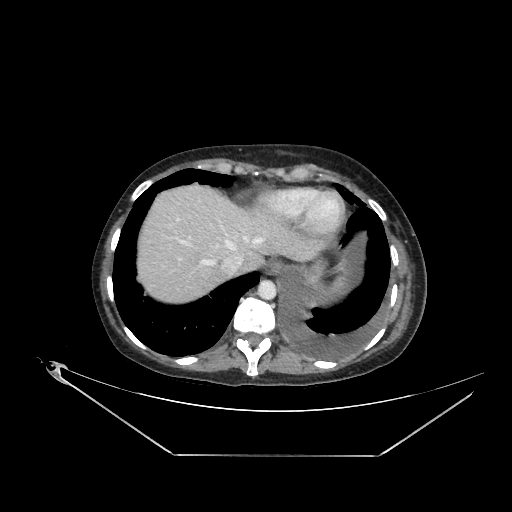

CT image

Liver at box(140, 185, 309, 304).